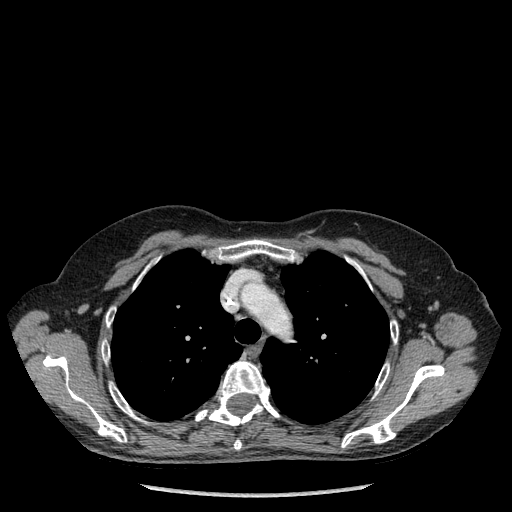
512x512 px | CT scan slice
Bone at rect(372, 362, 389, 398); rect(234, 439, 241, 449); rect(105, 307, 114, 327); rect(390, 320, 398, 343); rect(132, 266, 147, 290); rect(42, 355, 126, 442); rect(347, 258, 371, 289); rect(109, 382, 146, 422); rect(341, 365, 444, 447); rect(208, 239, 298, 261); rect(101, 340, 109, 363); rect(195, 361, 279, 425).
Lung at rect(260, 250, 389, 424); rect(111, 249, 260, 421).